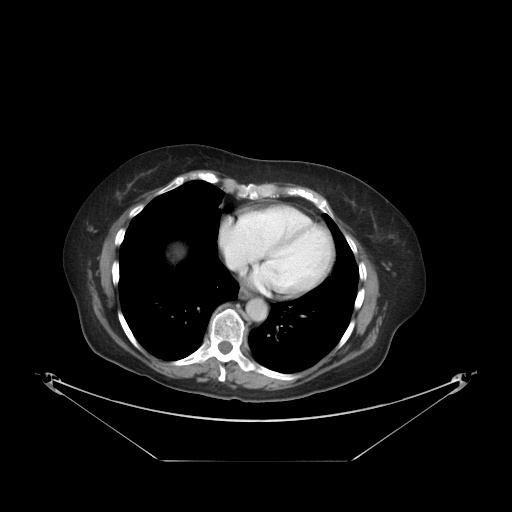

Liver, CT image, 512x512
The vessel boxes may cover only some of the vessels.
Hepatic vessel — box=[226, 256, 249, 274].